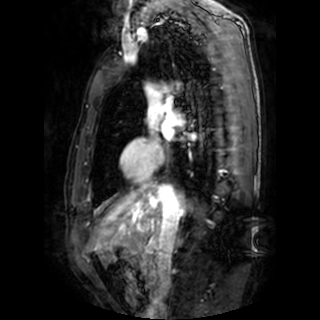
Cardiac | 320x320 px | MRI slice

Left atrium — bbox(162, 128, 173, 139).